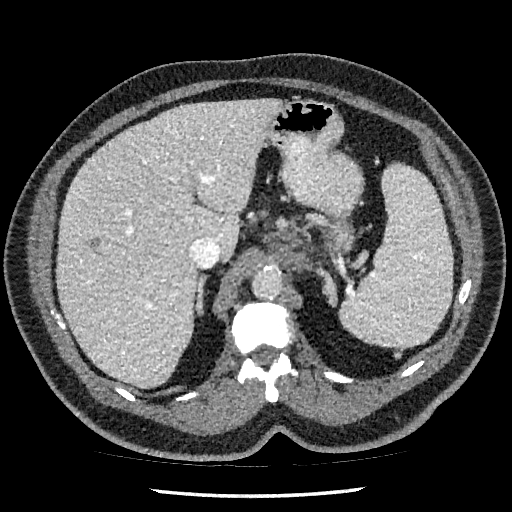

Computed tomography, 512x512
liver: x1=56 y1=99 x2=279 y2=387 | focal liver lesion: x1=88 y1=240 x2=97 y2=246